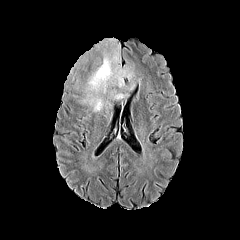
FLAIR MR.
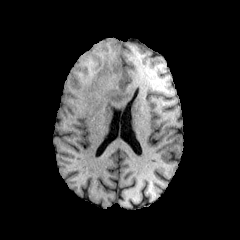
T1-weighted MR image.
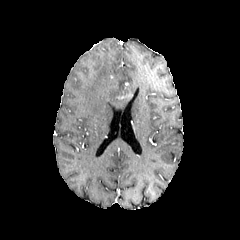
Post-contrast T1-weighted MR.
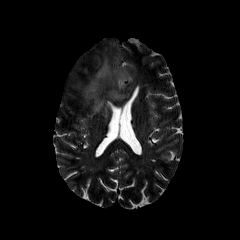
T2-weighted MR of the same slice.
Brain
enhancing tumor: (116, 91, 133, 99) | edema: (82, 49, 136, 111), (109, 90, 123, 101)